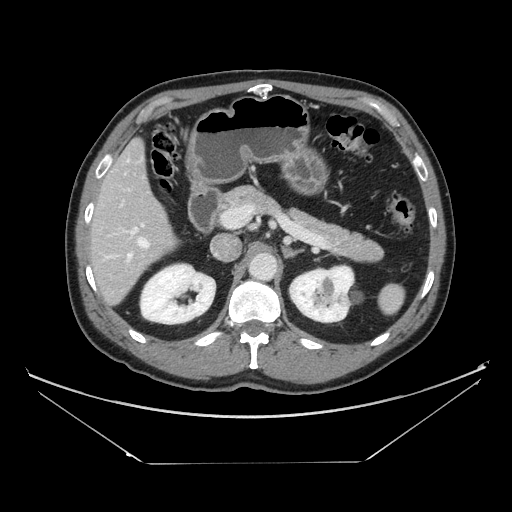
CT scan slice; Abdomen; 512x512 px
Pancreas at l=221, t=186, r=382, b=262.